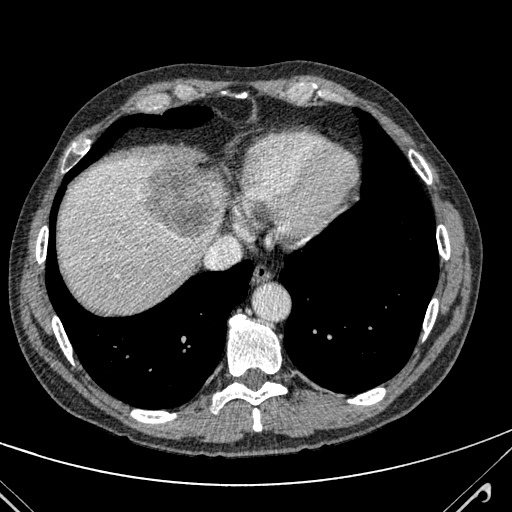
Abdomen. CT image. 512x512.

The liver lesion lies within bbox=[145, 160, 218, 238]. The liver is bounded by bbox=[59, 156, 224, 311].